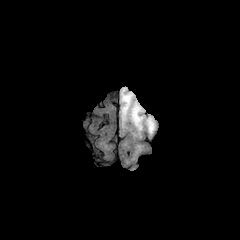
FLAIR MRI.
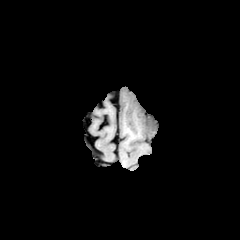
T1-weighted magnetic resonance.
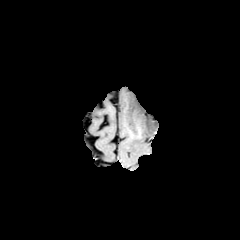
Post-contrast T1-weighted MR.
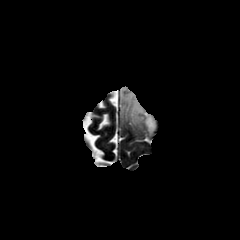
T2-weighted magnetic resonance.
Findings:
* non-enhancing tumor core: 123, 100, 135, 115
* edema: 119, 87, 156, 137